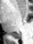
Medial temporal lobe, MR image

* posterior hippocampus: (14, 34, 20, 39)